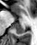

Magnetic resonance; Medial temporal lobe
Posterior hippocampus: bounding box region(14, 23, 25, 33).